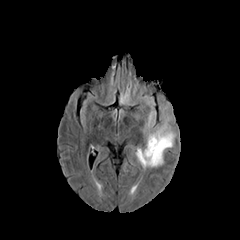
FLAIR MR image.
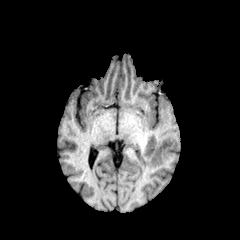
T1-weighted MR.
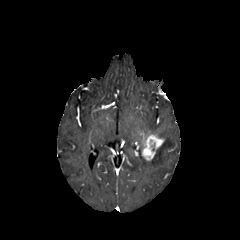
Post-contrast T1-weighted MRI of the same slice.
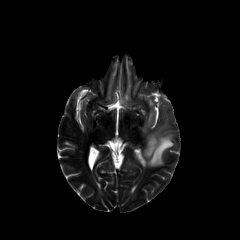
T2-weighted MR.
Edema = box=[137, 133, 173, 167].
Enhancing tumor = box=[140, 132, 164, 160].